Head | Slice 74 of 155
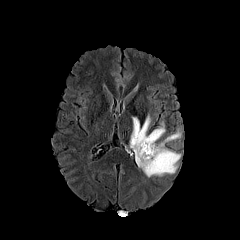
FLAIR magnetic resonance.
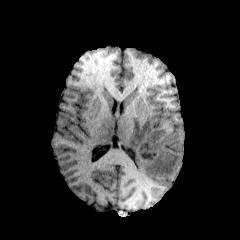
T1-weighted MR image.
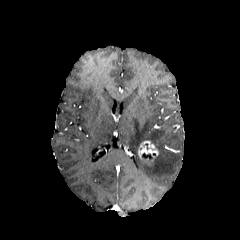
Post-contrast T1-weighted MR image of the same slice.
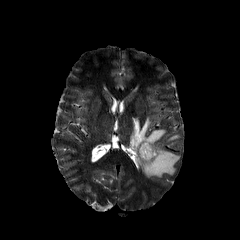
T2-weighted MR image.
Enhancing tumor: (137, 141, 158, 163).
Non-enhancing tumor core: (142, 153, 153, 160).
Edema: (129, 116, 180, 177).